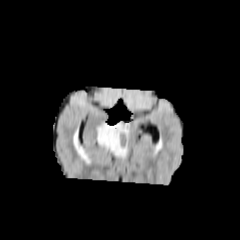
FLAIR MRI.
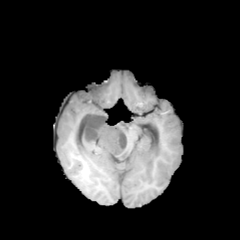
Same slice, T1-weighted magnetic resonance.
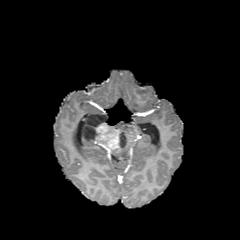
Post-contrast T1-weighted MR image.
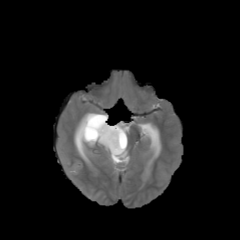
T2-weighted MRI of the same slice.
240x240 px | Brain
Findings:
- enhancing tumor: [94,122,120,154]
- non-enhancing tumor core: [81,112,107,148], [117,131,128,153]
- edema: [114,121,130,135], [113,145,129,158], [77,123,82,143]